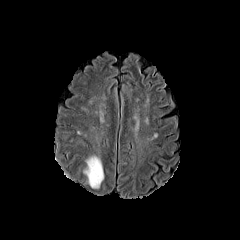
FLAIR MR.
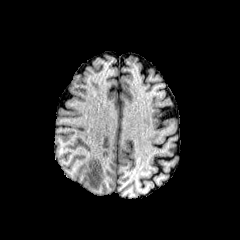
T1-weighted MR image.
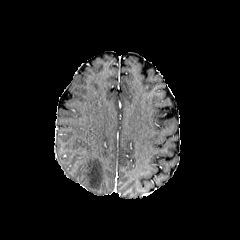
Post-contrast T1-weighted MRI of the same slice.
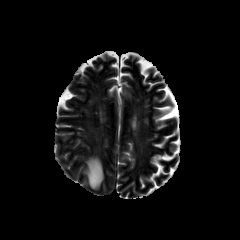
Same slice, T2-weighted MRI.
Brain.
The edema appears at 86,156,103,188.